CT; Slice 130/152

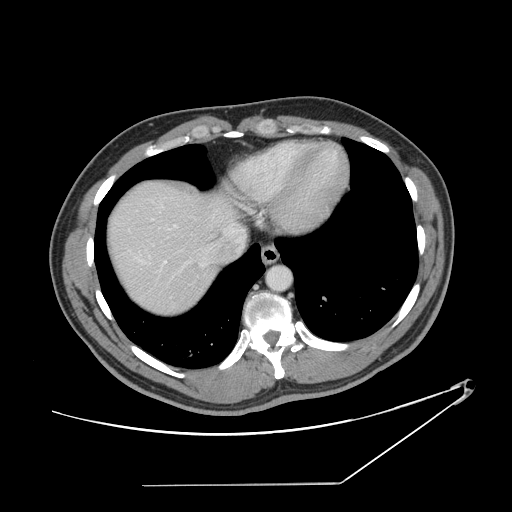 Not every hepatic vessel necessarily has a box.
Hepatic vessel: 136:256:142:261, 174:226:175:227, 200:263:205:266, 181:259:191:269, 164:261:166:263.